Abdomen, Slice 340/565, Computed tomography
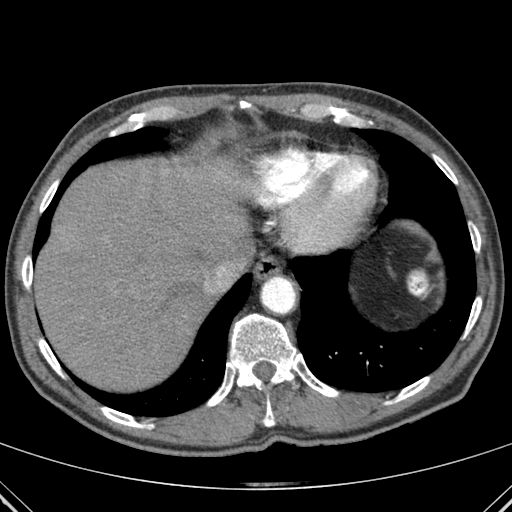

The liver is at box=[33, 157, 252, 391]. 11 bone regions are bounded by box=[263, 397, 274, 426]; box=[207, 314, 338, 406]; box=[464, 297, 481, 337]; box=[100, 407, 153, 428]; box=[433, 154, 457, 183]; box=[240, 101, 250, 108]; box=[38, 339, 63, 376]; box=[39, 181, 58, 212]; box=[470, 225, 480, 252]; box=[21, 256, 32, 288]; box=[394, 377, 429, 402]. 3 lung regions are located at box=[67, 273, 251, 416]; box=[36, 127, 166, 253]; box=[292, 128, 475, 392].